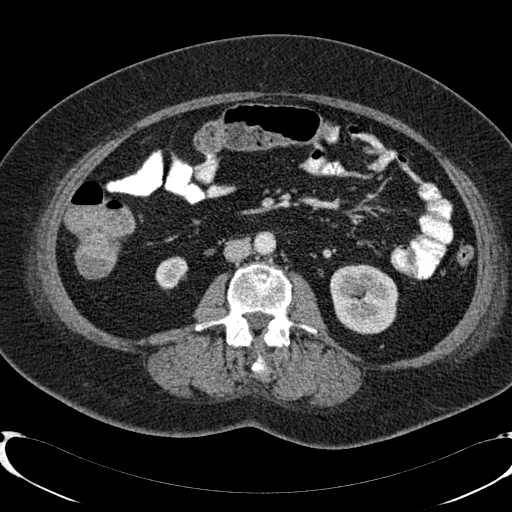 CT image, Abdomen, 512x512 px
Kidney: bounding box [x1=331, y1=265, x2=397, y2=332], [x1=156, y1=257, x2=186, y2=287].